Liver. CT slice.

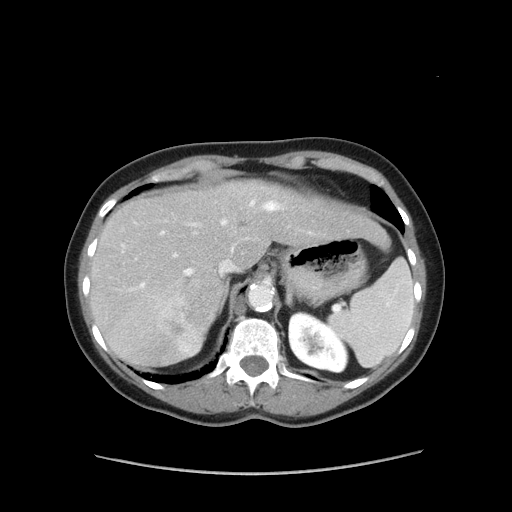 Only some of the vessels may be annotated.
{
  "hepatic_vessel": [
    "rect(250, 200, 254, 205)",
    "rect(221, 219, 226, 224)",
    "rect(263, 202, 279, 210)",
    "rect(188, 223, 199, 226)",
    "rect(185, 269, 192, 274)",
    "rect(122, 244, 124, 251)",
    "rect(245, 237, 246, 238)",
    "rect(218, 246, 238, 274)",
    "rect(141, 283, 144, 287)",
    "rect(173, 253, 177, 256)",
    "rect(130, 287, 137, 290)",
    "rect(160, 230, 164, 234)"
  ],
  "liver_tumor": [
    "rect(150, 274, 220, 358)"
  ]
}